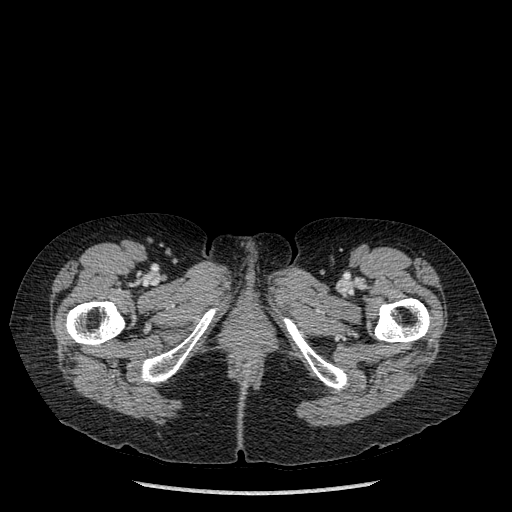
512x512 px | Computed tomography

Bone — 141 308 215 383, 283 318 347 390, 374 298 430 343, 64 301 124 346.